FLAIR MR.
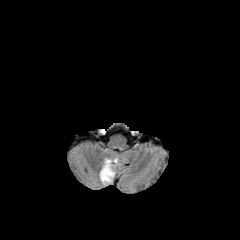
T1-weighted MR.
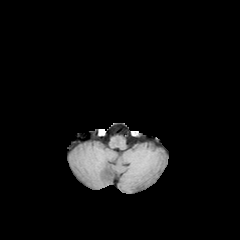
Post-contrast T1-weighted magnetic resonance.
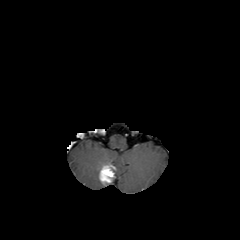
T2-weighted MR.
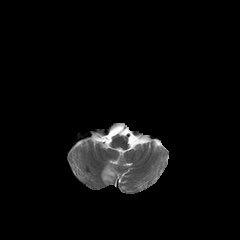
240x240
Enhancing tumor: bounding box 102:169:111:178.